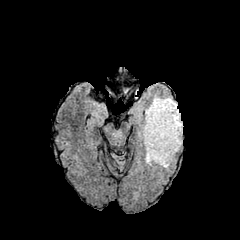
FLAIR MR image.
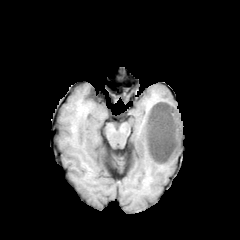
Same slice, T1-weighted MR.
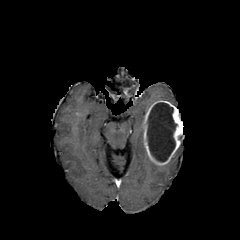
Post-contrast T1-weighted MR image.
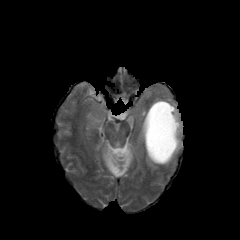
Same slice, T2-weighted MR.
Head
The enhancing tumor is located at x1=142, y1=100, x2=183, y2=165. 2 edema regions are located at x1=137, y1=118, x2=158, y2=167; x1=151, y1=94, x2=177, y2=107. The non-enhancing tumor core is at x1=147, y1=102, x2=176, y2=161.